Slice 365 of 536. CT. Field of view 700 mm wide, 3.27 mm slice spacing. 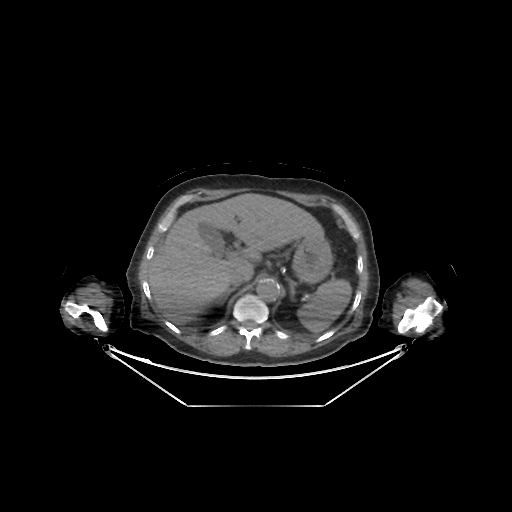 11 bone regions are located at <box>398,297,441,332</box>, <box>358,257,362,272</box>, <box>65,302,107,331</box>, <box>166,322,179,332</box>, <box>143,281,149,298</box>, <box>277,332,287,338</box>, <box>211,326,225,335</box>, <box>353,292,360,309</box>, <box>234,295,267,348</box>, <box>147,248,153,258</box>, <box>317,331,333,341</box>. The liver is at <box>147,194,323,323</box>.